CT slice; Slice index 343; Image width 344 mm; 512x512 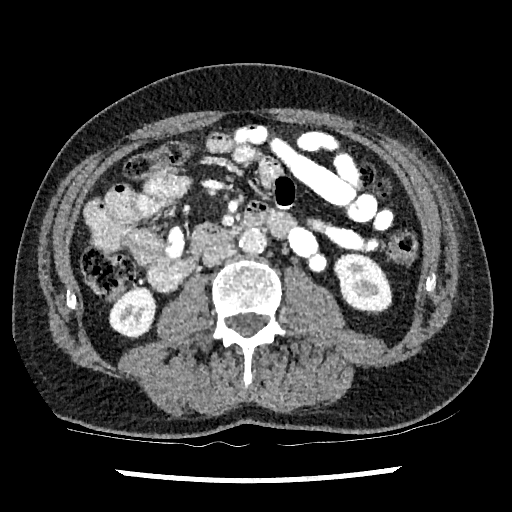

kidney: bbox(110, 289, 154, 335); bbox(335, 255, 390, 309)